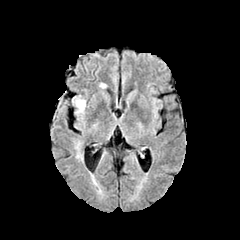
FLAIR MR image.
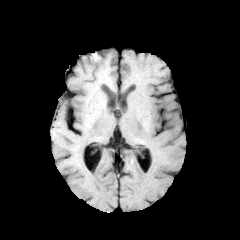
T1-weighted MR image.
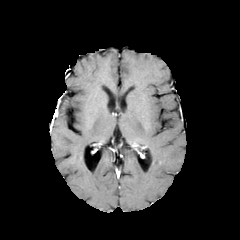
Post-contrast T1-weighted MR.
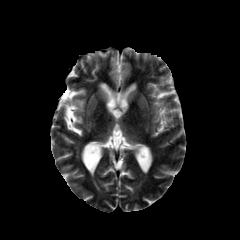
Same slice, T2-weighted MR image.
Head
<segmentation>
  <edema>72, 95, 85, 128</edema>
</segmentation>